Slice 510/836, CT 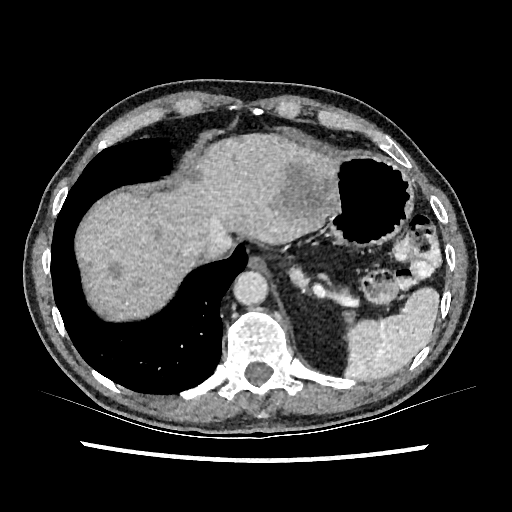
Liver: bounding box box=[80, 134, 336, 318].
Focal liver lesion: bounding box box=[154, 230, 160, 238]; box=[132, 276, 146, 287]; box=[270, 161, 334, 226]; box=[108, 262, 123, 278]; box=[189, 171, 201, 183].